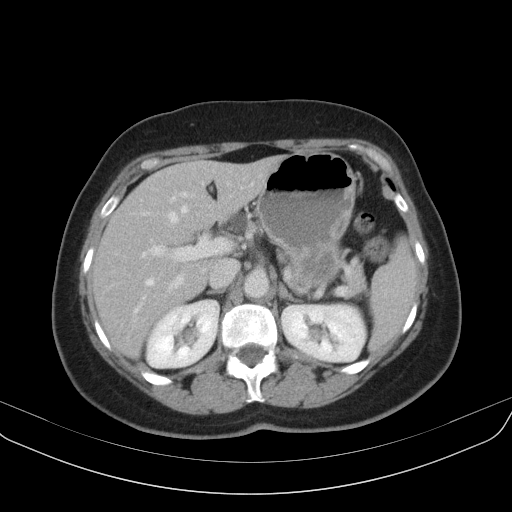 CT slice
Pancreatic tumor — rect(227, 215, 249, 233).